FLAIR MR.
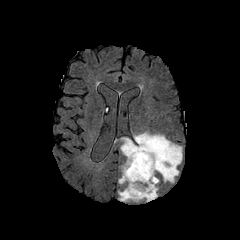
T1-weighted MR.
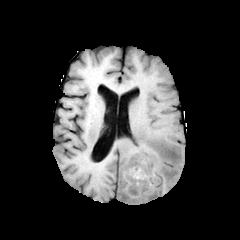
Post-contrast T1-weighted MR image.
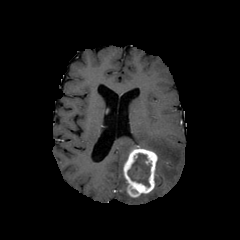
T2-weighted MR.
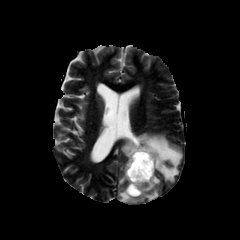
edema: box(133, 132, 182, 183); box(119, 136, 134, 156); box(118, 175, 125, 184); box(118, 176, 160, 202) | enhancing tumor: box(122, 144, 158, 198) | non-enhancing tumor core: box(132, 154, 149, 174)